FLAIR MR image.
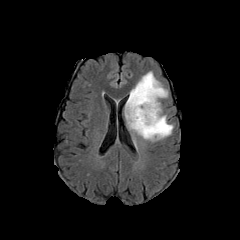
T1-weighted MRI.
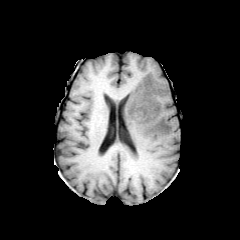
Post-contrast T1-weighted MRI.
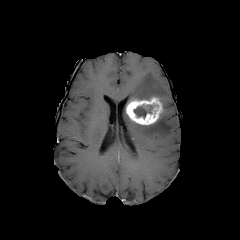
T2-weighted magnetic resonance.
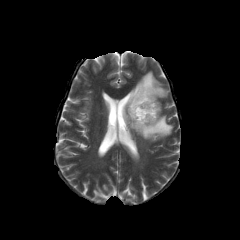
240x240 | Head
Enhancing tumor: bounding box (125,96,162,125).
Non-enhancing tumor core: bounding box (134,106,146,116).
Edema: bounding box (129,71,168,99), (125,114,173,141).